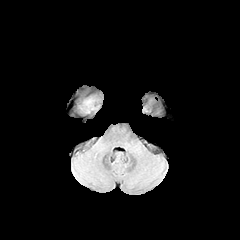
FLAIR magnetic resonance.
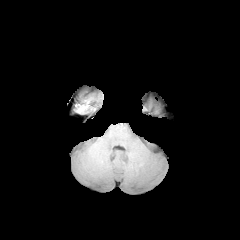
T1-weighted MRI of the same slice.
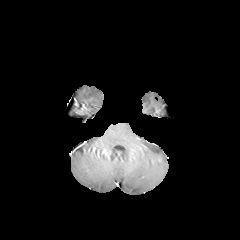
Post-contrast T1-weighted magnetic resonance.
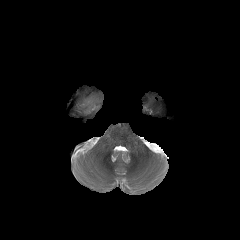
T2-weighted MRI.
Edema at [x1=84, y1=99, x2=96, y2=109].